Brain
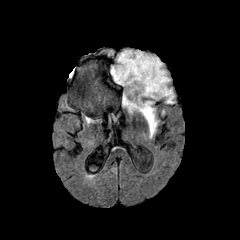
FLAIR magnetic resonance.
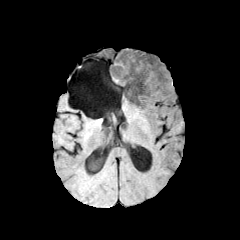
T1-weighted MRI.
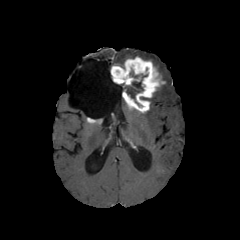
Post-contrast T1-weighted MR image.
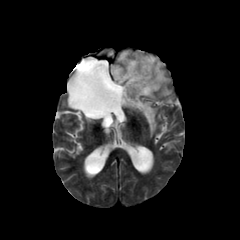
T2-weighted MR.
2 edema regions appear at x1=122, y1=98, x2=139, y2=111; x1=114, y1=50, x2=174, y2=136. The non-enhancing tumor core is located at x1=125, y1=82, x2=142, y2=98. The enhancing tumor appears at x1=111, y1=56, x2=165, y2=111.